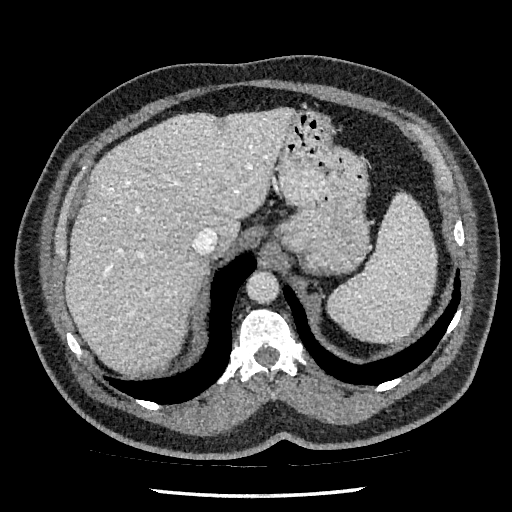
CT image | Liver

The focal liver lesion is bounded by 217, 120, 224, 129. The liver appears at 65, 109, 294, 372.